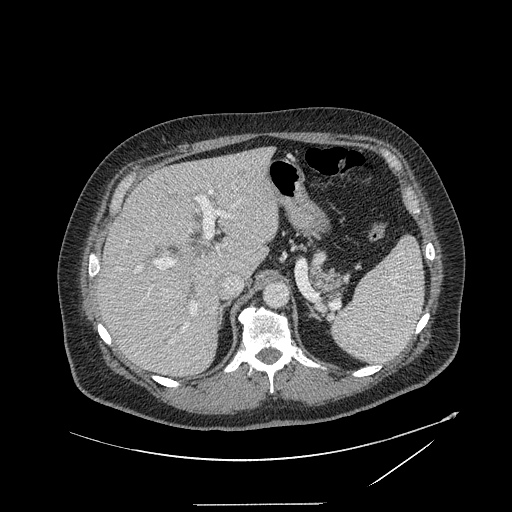

CT slice; Image size 512x512; Abdomen
Annotated regions:
• pancreas: (x1=311, y1=271, x2=339, y2=296)